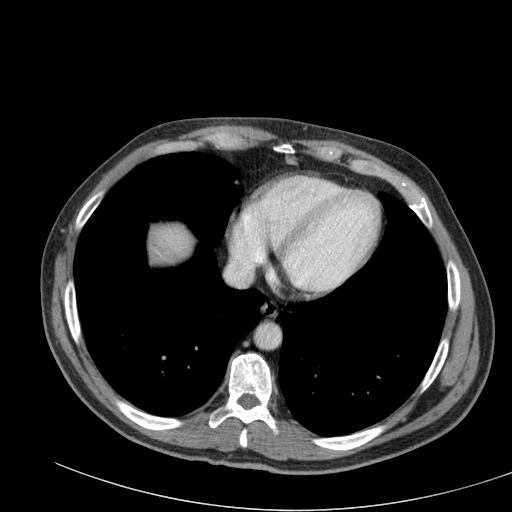
512x512. Computed tomography. Liver = (x1=150, y1=227, x2=188, y2=259).